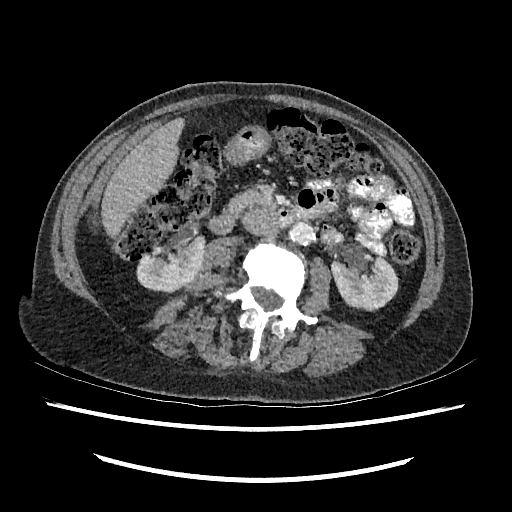 Abdomen; CT scan slice

Annotated regions:
- liver: rect(102, 117, 183, 236)
- focal liver lesion: rect(146, 144, 155, 151)
- kidney: rect(137, 244, 204, 291); rect(331, 258, 397, 309)